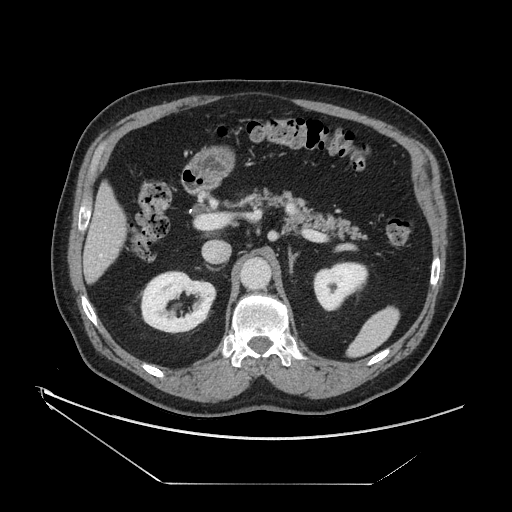
CT; 512x512
The pancreas is bounded by x1=244 y1=188 x2=366 y2=240.